Slice 78/155.
FLAIR MRI.
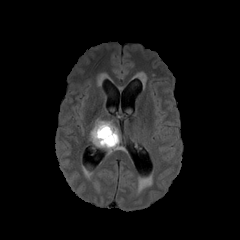
T1-weighted MRI.
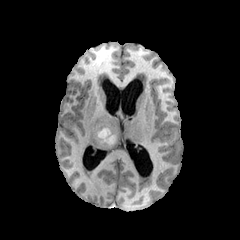
Post-contrast T1-weighted magnetic resonance.
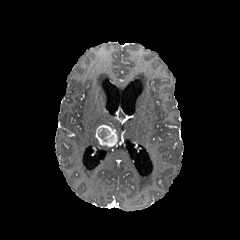
T2-weighted MRI.
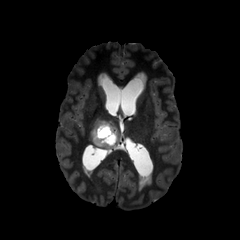
edema: {"x1": 89, "y1": 119, "x2": 111, "y2": 158} | non-enhancing tumor core: {"x1": 97, "y1": 127, "x2": 109, "y2": 143} | enhancing tumor: {"x1": 94, "y1": 124, "x2": 117, "y2": 147}